Abdomen; CT slice; Slice index 86 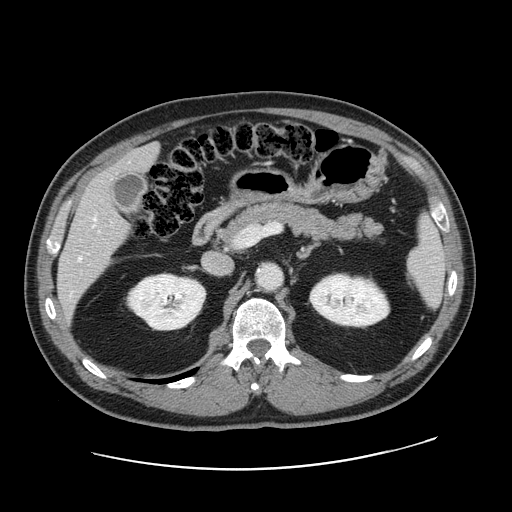 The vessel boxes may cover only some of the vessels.
<segmentation>
  <hepatic_vessel>rect(92, 215, 95, 226); rect(67, 312, 69, 313); rect(151, 143, 157, 149); rect(70, 291, 72, 295); rect(78, 257, 81, 260); rect(121, 219, 127, 228)</hepatic_vessel>
</segmentation>